Abdomen; Computed tomography 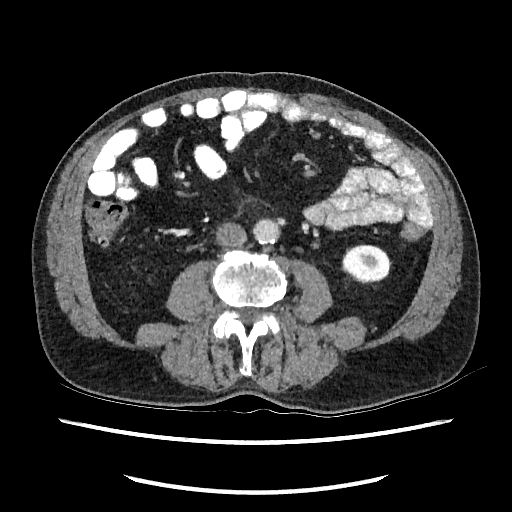

Kidney = box(342, 245, 390, 282).